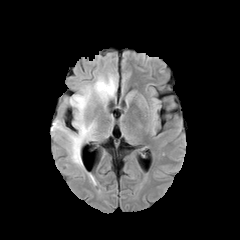
FLAIR MRI.
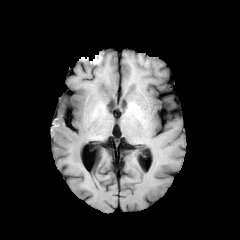
Same slice, T1-weighted MR image.
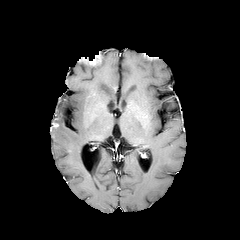
Post-contrast T1-weighted MRI.
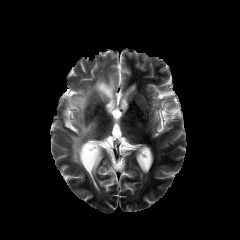
Same slice, T2-weighted MR.
Brain
non-enhancing tumor core: rect(68, 96, 77, 109) | edema: rect(51, 72, 117, 167)